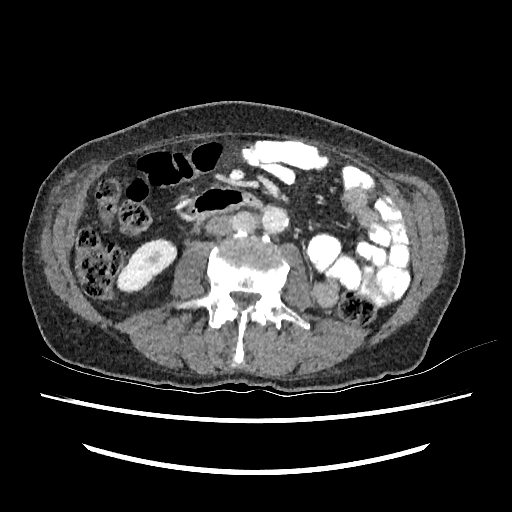

CT scan slice | 512x512 | Abdomen

kidney: 118,240,176,290